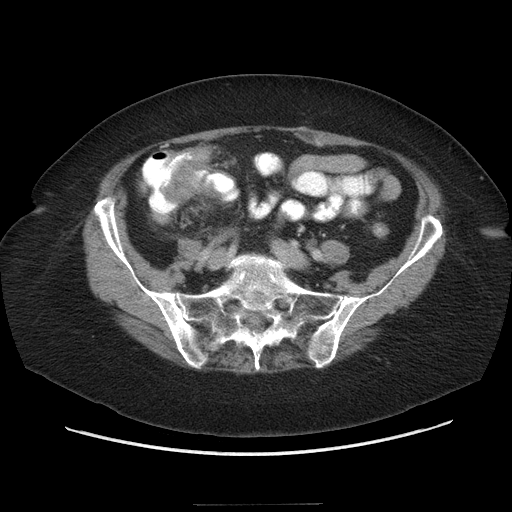 CT image | 512x512
Colon tumor = 161:146:210:204.